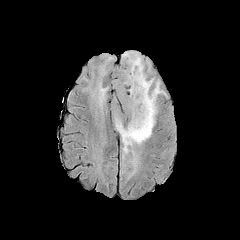
FLAIR MR image.
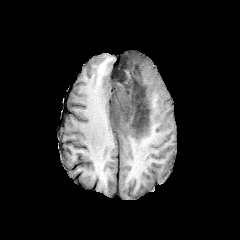
Same slice, T1-weighted MRI.
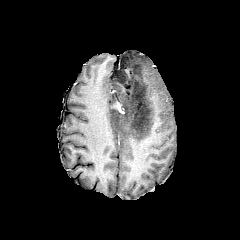
Post-contrast T1-weighted MRI.
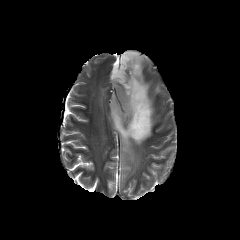
T2-weighted MR of the same slice.
Brain
The edema appears at x1=114, y1=51, x2=162, y2=171. 3 non-enhancing tumor core regions are bounded by x1=113, y1=108, x2=121, y2=121; x1=118, y1=59, x2=138, y2=73; x1=123, y1=74, x2=150, y2=133.